CT scan slice | Field of view 358 mm wide, 0.70 mm slice spacing 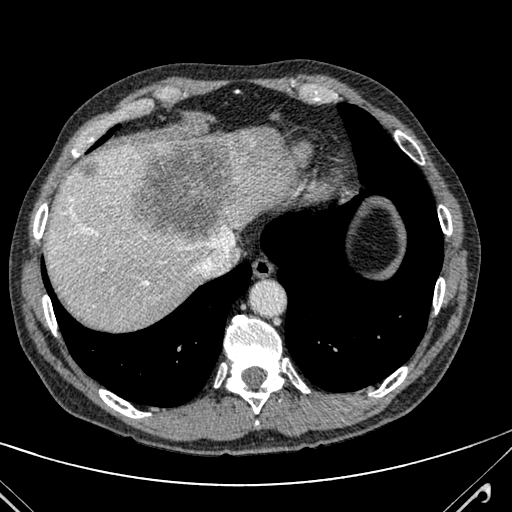

{"liver": ["[x1=230, y1=249, x2=239, y2=261]", "[x1=46, y1=127, x2=289, y2=328]"], "liver_lesion": ["[x1=78, y1=160, x2=94, y2=177]", "[x1=133, y1=138, x2=242, y2=242]"]}